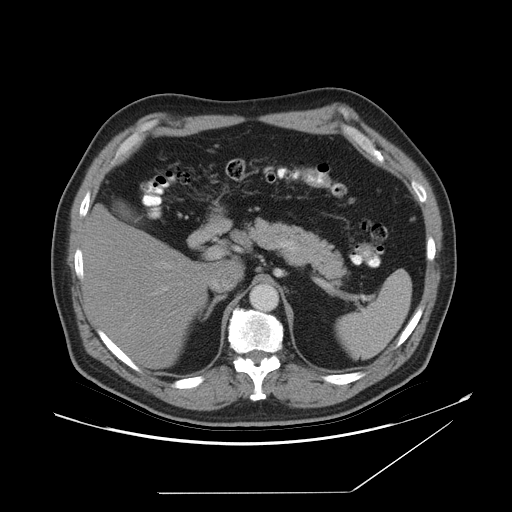

CT
Spleen: bounding box (338, 271, 411, 358).